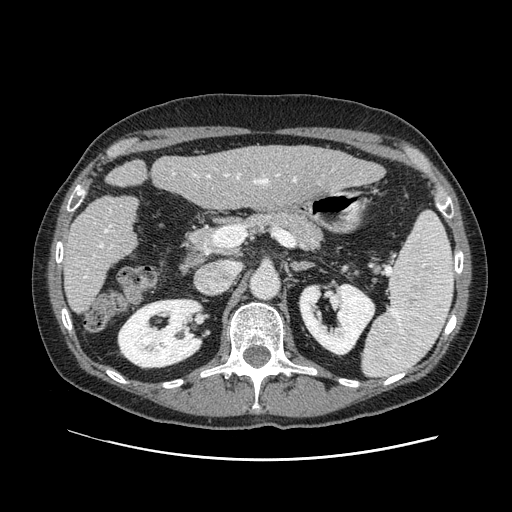 Computed tomography

2 pancreas regions appear at {"x1": 248, "y1": 210, "x2": 323, "y2": 249}, {"x1": 195, "y1": 232, "x2": 227, "y2": 252}.